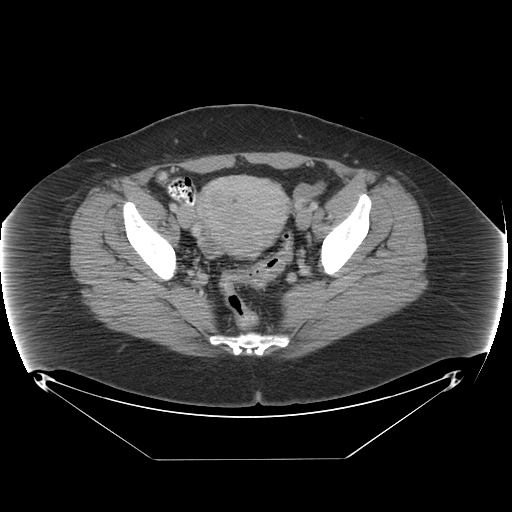

CT image
colon_tumor:
  - 238 252 292 286